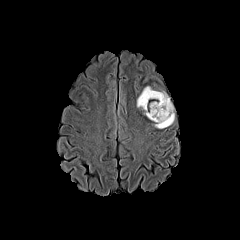
FLAIR magnetic resonance.
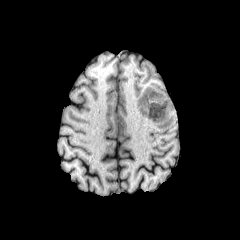
Same slice, T1-weighted MR image.
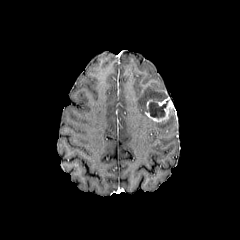
Post-contrast T1-weighted MR image.
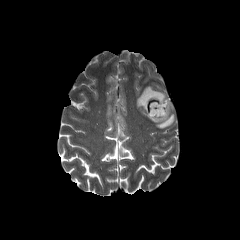
T2-weighted MR.
Head
The enhancing tumor is bounded by rect(145, 98, 173, 122). The non-enhancing tumor core is at rect(146, 102, 167, 118). 2 edema regions are bounded by rect(155, 114, 174, 127); rect(137, 86, 166, 109).